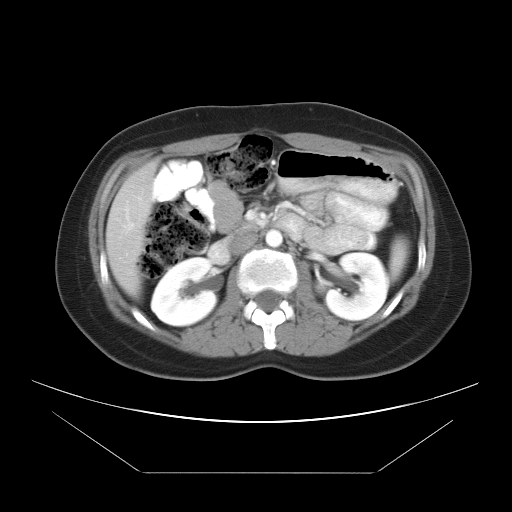
CT

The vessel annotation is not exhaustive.
Hepatic vessel = box=[123, 201, 134, 232]; box=[136, 196, 142, 204].